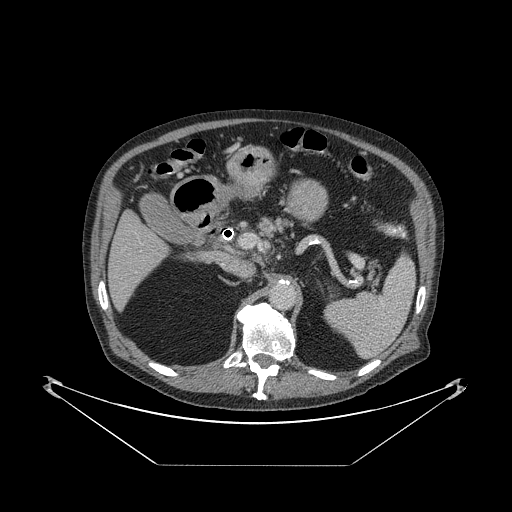 CT; Abdomen

Segmented structures:
• pancreas: 257 216 290 236, 369 260 379 285